Slice index 365, CT scan slice
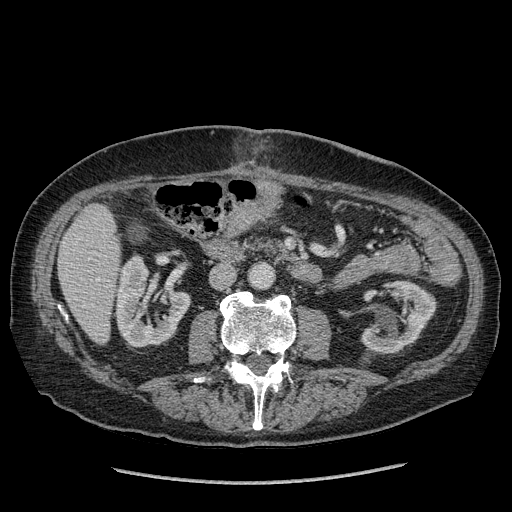

3 kidney regions are bounded by bbox(364, 290, 377, 300); bbox(361, 281, 435, 353); bbox(116, 256, 189, 346). The liver lies within bbox(58, 204, 119, 343).